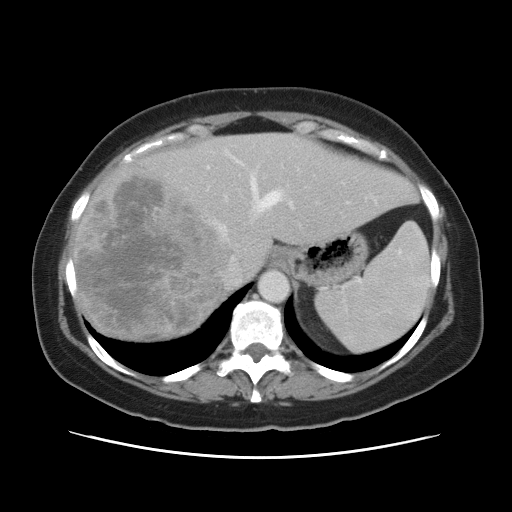
CT slice
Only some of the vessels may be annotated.
Hepatic vessel: [x1=366, y1=197, x2=368, y2=198], [x1=289, y1=200, x2=292, y2=206], [x1=218, y1=224, x2=225, y2=234], [x1=251, y1=172, x2=282, y2=209], [x1=221, y1=236, x2=252, y2=287], [x1=346, y1=202, x2=348, y2=203], [x1=225, y1=195, x2=227, y2=198], [x1=207, y1=166, x2=209, y2=168], [x1=374, y1=199, x2=375, y2=202], [x1=225, y1=149, x2=242, y2=164].
Liver tumor: [x1=76, y1=175, x2=230, y2=337].